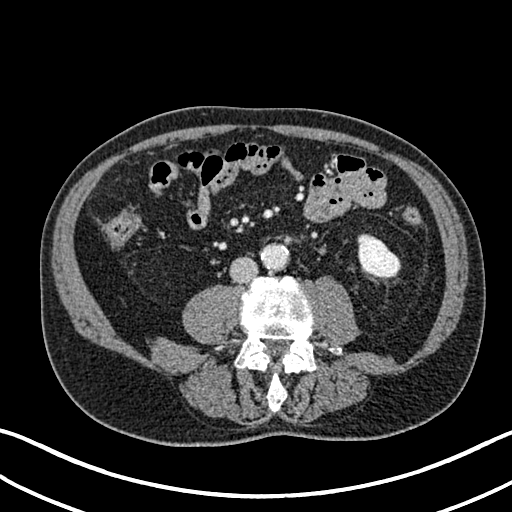
512x512, CT scan slice, Abdomen
Kidney: 359 235 399 276.